Prostate
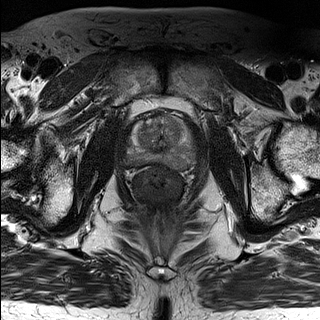
T2-weighted MR.
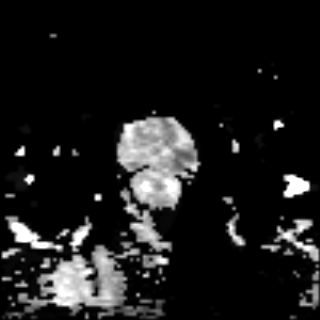
Same slice, ADC MRI.
<segmentation>
  <prostate_peripheral_zone>l=126, t=119, r=196, b=169</prostate_peripheral_zone>
  <prostate_transition_zone>l=139, t=118, r=180, b=153</prostate_transition_zone>
</segmentation>